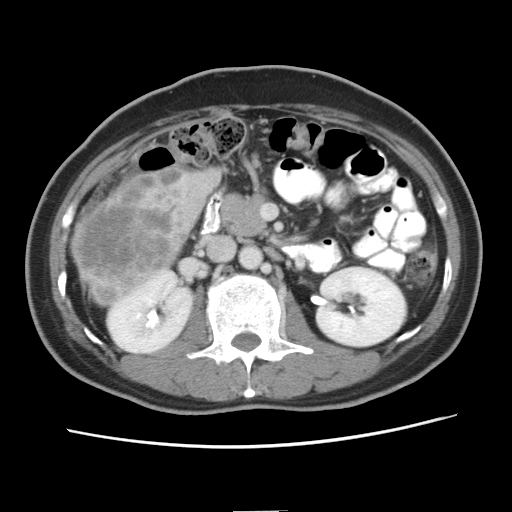
CT image. 512x512. Abdomen.

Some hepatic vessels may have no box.
liver_tumor:
  - [73,168,188,303]